Slice index 45; CT image

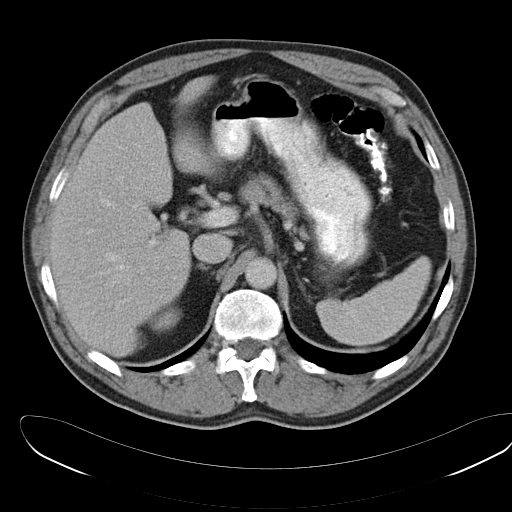 spleen:
  - 318, 258, 430, 345